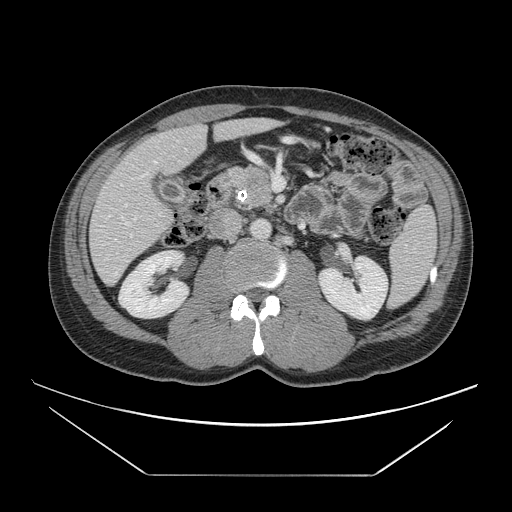

CT

pancreas: [236, 168, 270, 207] | pancreatic tumor: [247, 176, 260, 187]